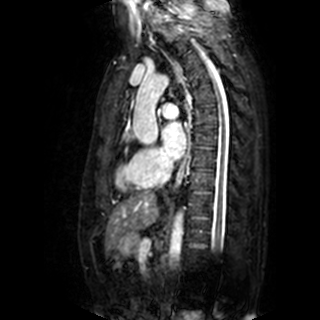
Cardiac | MR image
• left atrium: 161, 122, 186, 160